Heart | MR
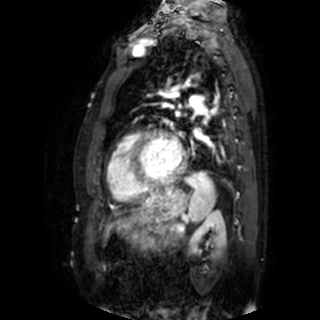
<segmentation>
  <left_atrium>194 130 203 138</left_atrium>
</segmentation>